CT image; 512x512 px; Abdomen
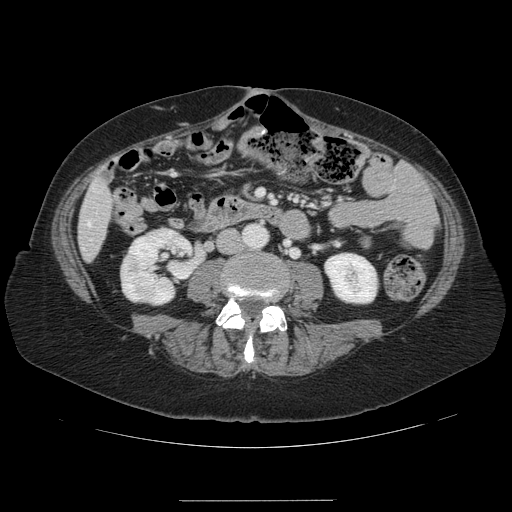
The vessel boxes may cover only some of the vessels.
hepatic vessel: bbox(87, 222, 89, 224)